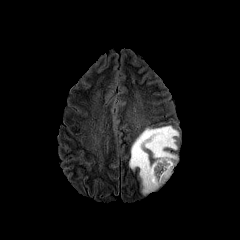
FLAIR MR.
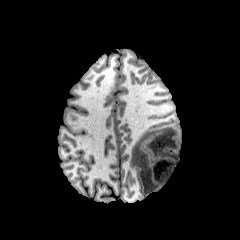
T1-weighted MR.
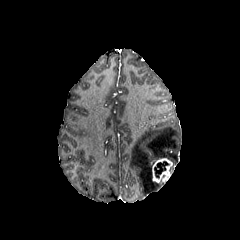
Post-contrast T1-weighted MRI of the same slice.
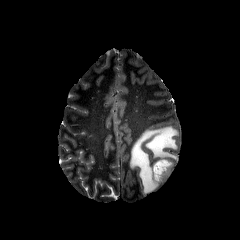
Same slice, T2-weighted MR.
Findings:
• non-enhancing tumor core: [154, 161, 168, 177]
• edema: [129, 126, 178, 194]
• enhancing tumor: [152, 157, 172, 183]